Abdomen; CT slice 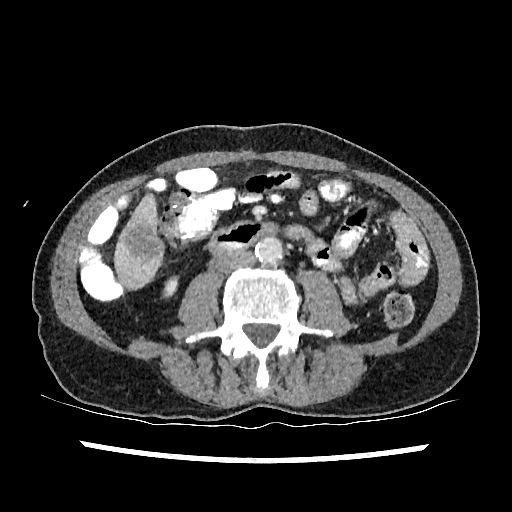 Kidney = [x1=167, y1=281, x2=176, y2=293].
Focal liver lesion = [x1=125, y1=224, x2=162, y2=258].
Liver = [x1=115, y1=194, x2=161, y2=288].